Computed tomography | Slice 32 of 104 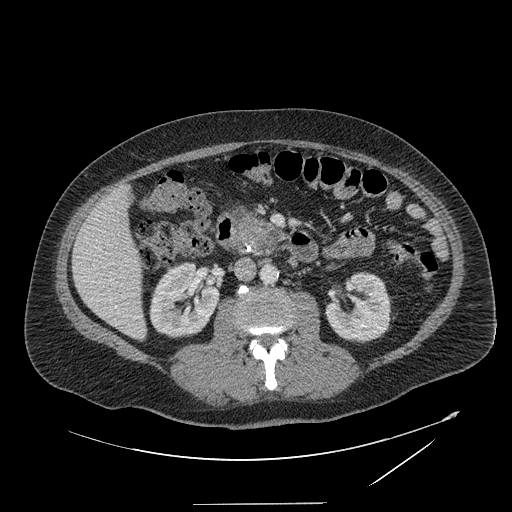 * pancreas: (233, 206, 283, 252)
* pancreatic tumor: (239, 218, 267, 248)